240x240 px | Head | Field of view 240 mm wide, 1.00 mm slice spacing | Slice 69/155
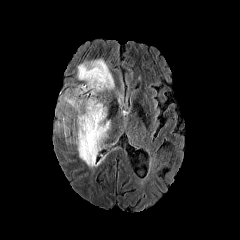
FLAIR MR image.
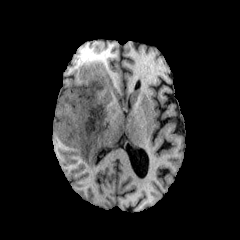
Same slice, T1-weighted MRI.
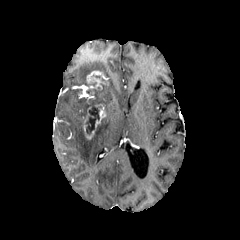
Post-contrast T1-weighted magnetic resonance.
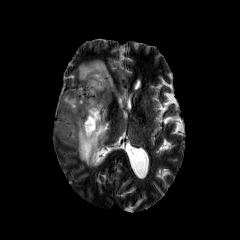
T2-weighted MR of the same slice.
<segmentation>
  <non-enhancing_tumor_core>(74, 129, 85, 138), (68, 86, 102, 134), (78, 78, 94, 88)</non-enhancing_tumor_core>
  <enhancing_tumor>(83, 113, 95, 139), (95, 107, 106, 128), (87, 70, 108, 89), (74, 85, 96, 104)</enhancing_tumor>
  <edema>(77, 60, 114, 93), (55, 89, 110, 167)</edema>
</segmentation>